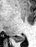 Medial temporal lobe | MR
Posterior hippocampus: 13,36,24,40.